Slice 46 of 100. Image width 400 mm. MRI slice. 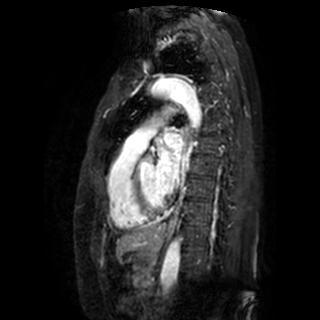

Left atrium — (155, 133, 182, 192).